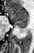

Hippocampus; MRI
Anterior hippocampus — (left=5, top=7, right=27, bottom=22).
Posterior hippocampus — (left=14, top=23, right=26, bottom=28).